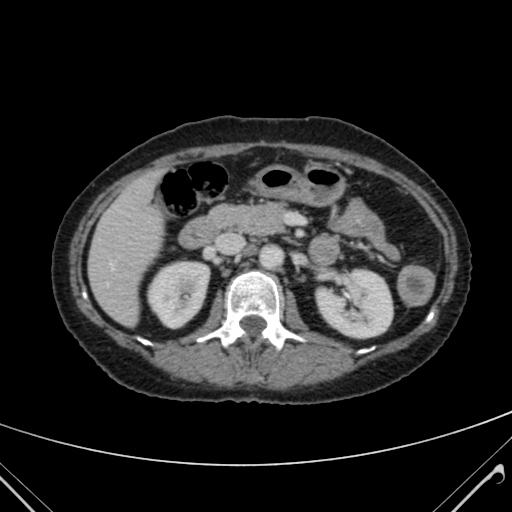

Liver; CT image
2 kidney regions are located at <bbox>149, 263, 208, 326</bbox>, <bbox>317, 271, 392, 337</bbox>. The liver is located at <bbox>88, 170, 163, 323</bbox>.